Slice index 15, CT image
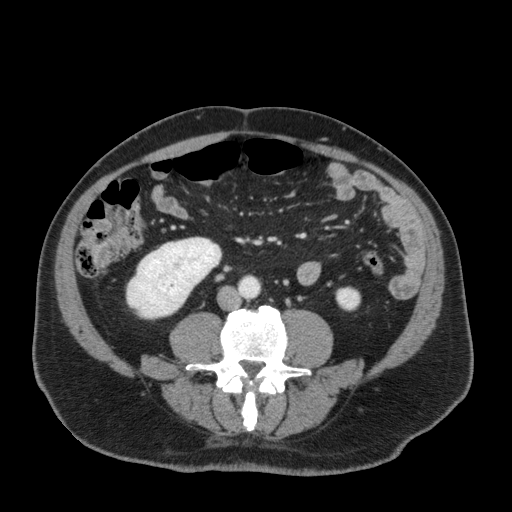
Segmented structures:
• kidney: 127, 238, 220, 317; 337, 288, 358, 309